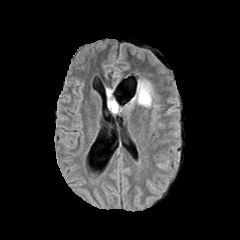
FLAIR magnetic resonance.
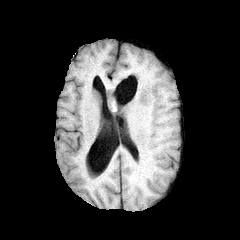
T1-weighted magnetic resonance.
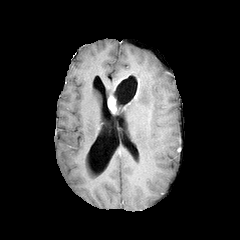
Same slice, post-contrast T1-weighted MR.
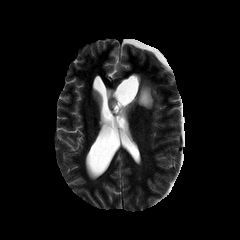
T2-weighted MR image of the same slice.
240x240. Head.
<segmentation>
  <edema><bbox>121, 77, 152, 112</bbox>, <bbox>106, 87, 131, 105</bbox></edema>
  <enhancing_tumor><bbox>108, 95, 116, 113</bbox></enhancing_tumor>
</segmentation>